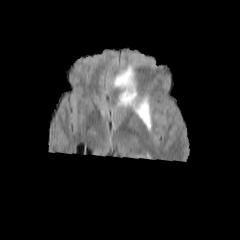
FLAIR MR image.
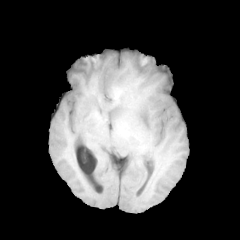
T1-weighted magnetic resonance.
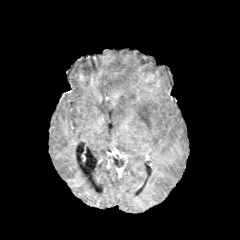
Post-contrast T1-weighted MRI of the same slice.
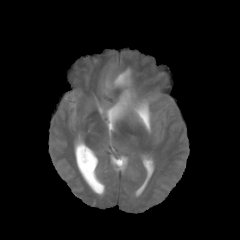
T2-weighted magnetic resonance.
Head
Edema: left=109, top=67, right=153, bottom=129.